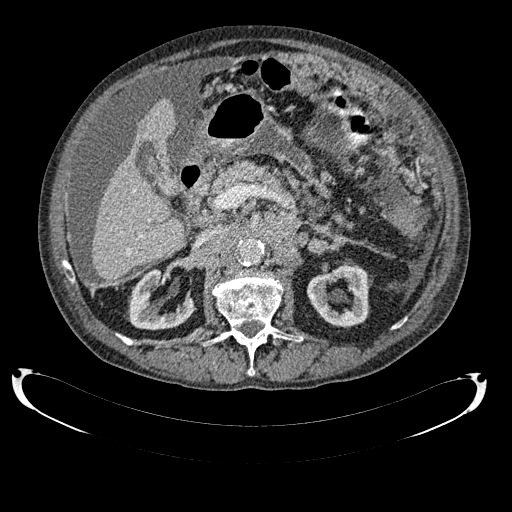

CT slice. Abdomen. The liver is at (92, 98, 184, 282). 2 kidney regions are bounded by (129, 269, 194, 329), (307, 265, 367, 326).